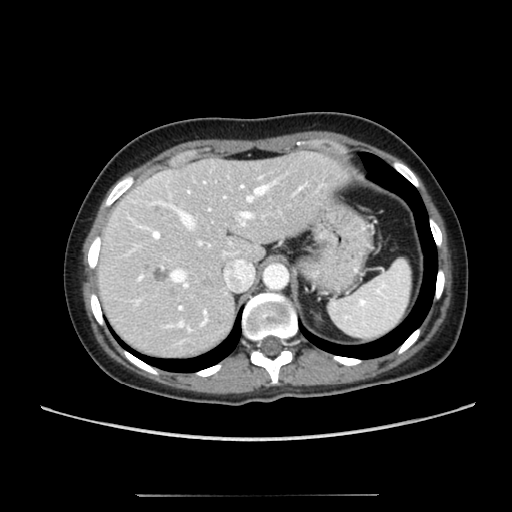 CT slice

hepatic_lesion:
  - [201, 276, 213, 287]
  - [153, 266, 169, 282]
liver:
  - [99, 152, 349, 357]